Computed tomography. 512x512. Slice 75/93. 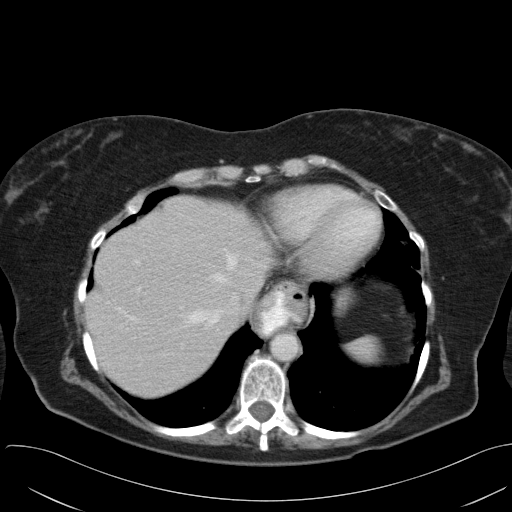 Spleen — x1=344 y1=340 x2=382 y2=364.